Head
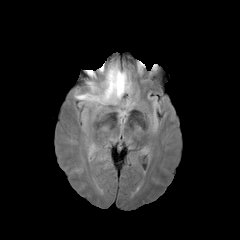
FLAIR MR image.
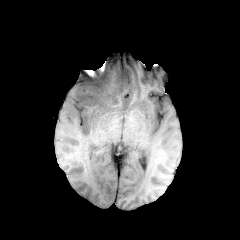
Same slice, T1-weighted MR.
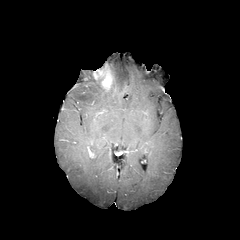
Post-contrast T1-weighted MRI of the same slice.
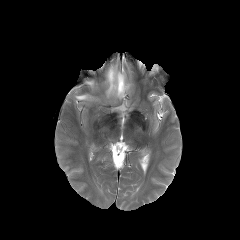
T2-weighted magnetic resonance.
<segmentation>
  <edema>74 61 134 119</edema>
  <non-enhancing_tumor_core>92 75 105 90</non-enhancing_tumor_core>
  <enhancing_tumor>93 64 113 90</enhancing_tumor>
</segmentation>